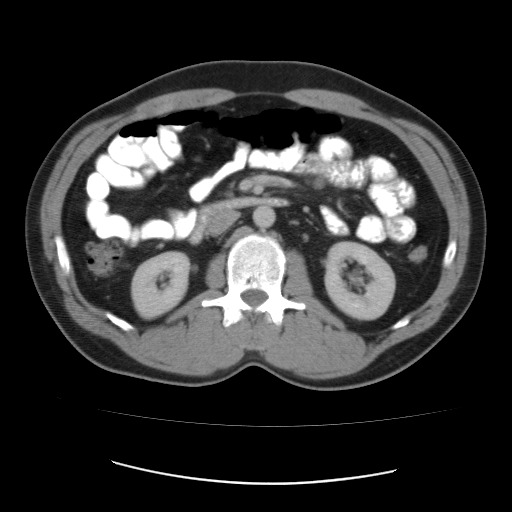 CT slice
Colon tumor — [407,246,426,261].